512x512 px | Slice index 461 | CT 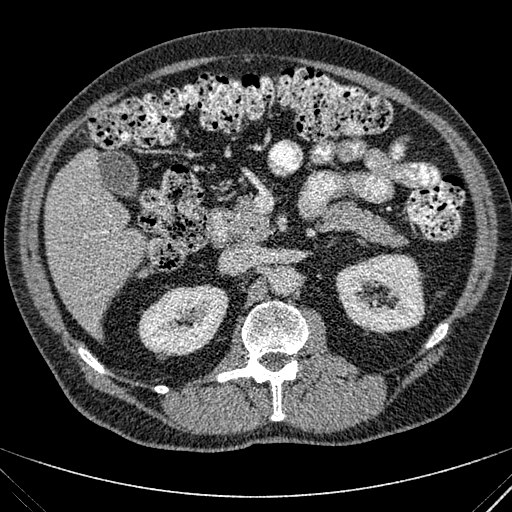

The liver appears at region(44, 149, 146, 337). 2 kidney regions are bounded by region(139, 285, 228, 354); region(336, 254, 424, 332).